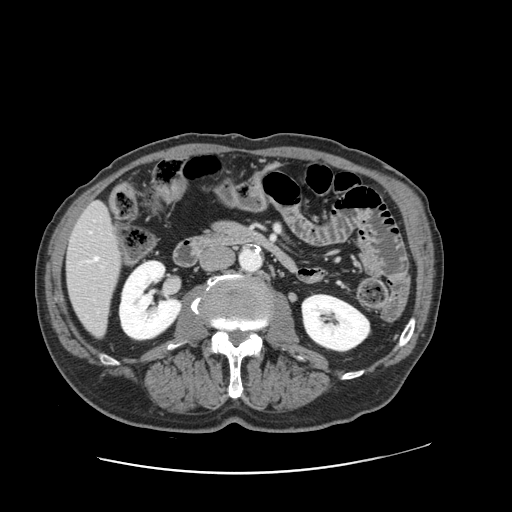
CT image; Abdomen

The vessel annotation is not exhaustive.
hepatic_vessel:
  - <box>92,257,97,260</box>
  - <box>86,261,89,261</box>